Image size 240x240.
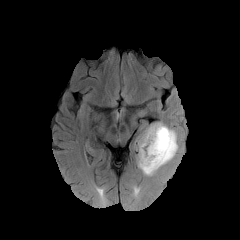
FLAIR MRI.
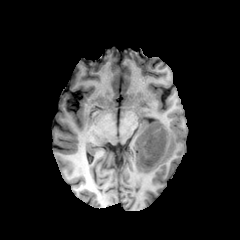
Same slice, T1-weighted MR.
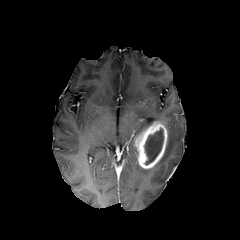
Post-contrast T1-weighted MR image.
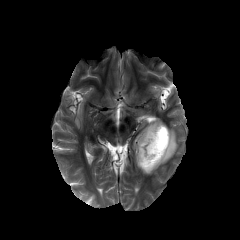
T2-weighted MR image of the same slice.
{"non-enhancing_tumor_core": ["box=[144, 128, 163, 164]"], "edema": ["box=[136, 121, 178, 175]"], "enhancing_tumor": ["box=[134, 121, 167, 168]"]}